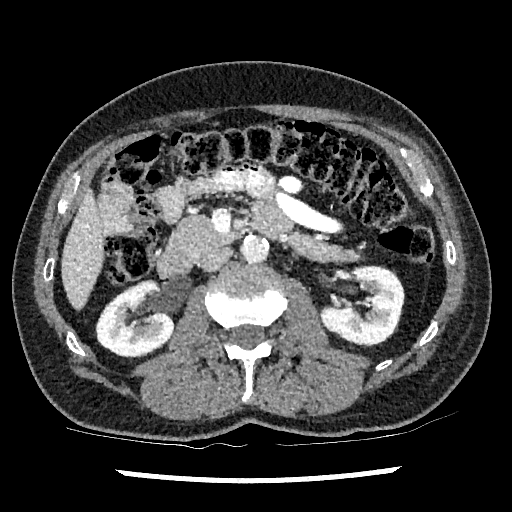 Abdomen | CT slice | 512x512 px

Liver: 63, 192, 104, 308.
Kidney: 322, 267, 403, 343; 97, 282, 172, 355.